Abdomen, 512x512, CT, Image width 472 mm, Slice 355/845 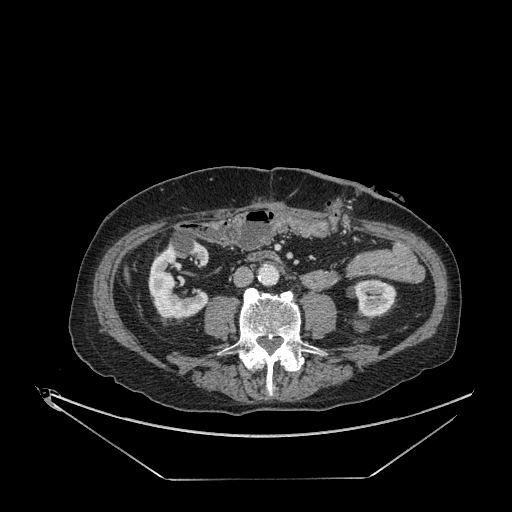 Kidney: bounding box bbox=[354, 280, 395, 317]; bbox=[149, 245, 207, 317]; bbox=[191, 243, 207, 265].